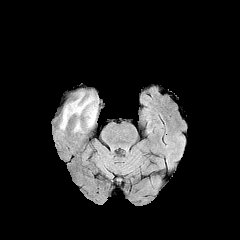
FLAIR magnetic resonance.
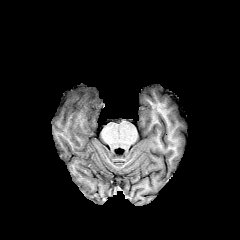
T1-weighted MRI.
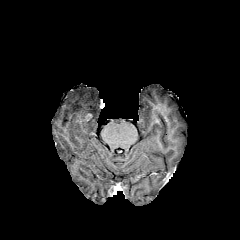
Post-contrast T1-weighted MR image.
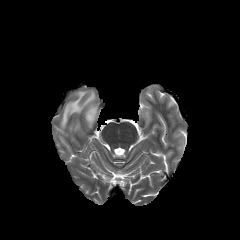
Same slice, T2-weighted magnetic resonance.
Head, 240x240 px
{"edema": ["x1=74, y1=120, x2=84, y2=132", "x1=60, y1=92, x2=98, y2=130"]}